FLAIR MR image.
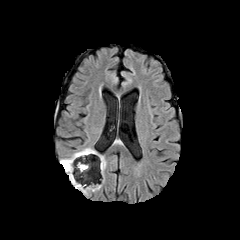
T1-weighted MR image.
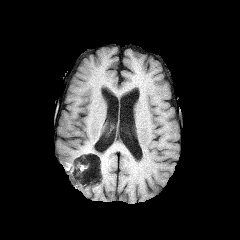
Post-contrast T1-weighted MR.
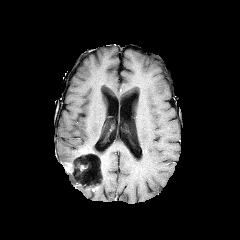
T2-weighted MR image.
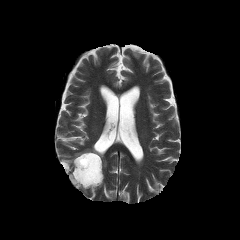
Head; 240x240
Non-enhancing tumor core at region(72, 150, 105, 179).
Edema at region(67, 172, 82, 189); region(60, 147, 102, 171).